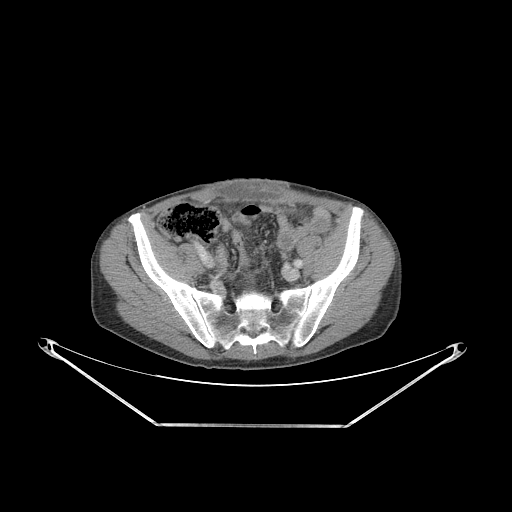

CT slice | 512x512
Bone at 129, 207, 362, 352.